CT slice | Liver | Field of view 475 mm wide, 5.00 mm slice spacing

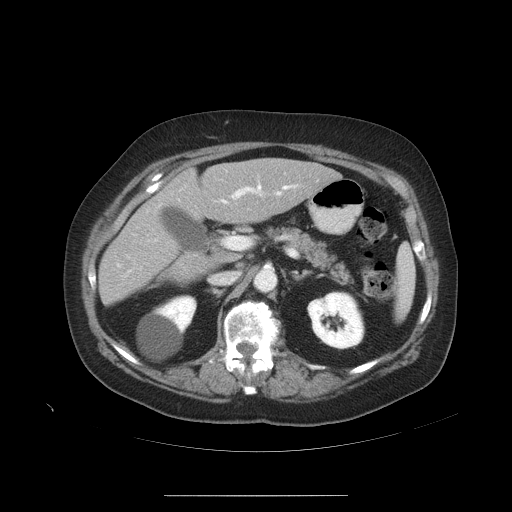 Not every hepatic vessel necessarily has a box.
{
  "hepatic_vessel": [
    "223, 236, 250, 249",
    "230, 183, 261, 198",
    "221, 200, 225, 203",
    "276, 192, 280, 194",
    "282, 186, 295, 189",
    "117, 264, 119, 266"
  ]
}